240x240, Head
FLAIR MRI.
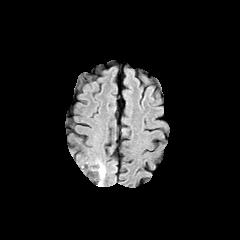
T1-weighted MR image.
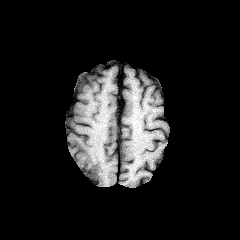
Post-contrast T1-weighted MR.
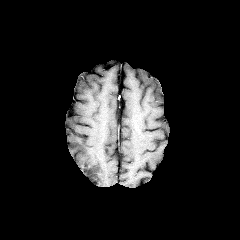
T2-weighted MR image.
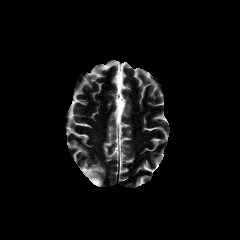
The edema is bounded by 90:158:105:185.